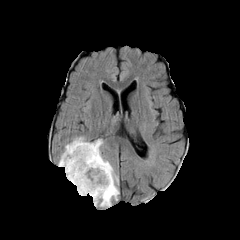
FLAIR magnetic resonance.
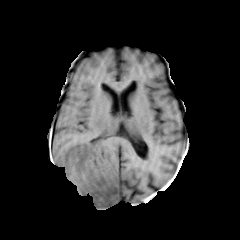
Same slice, T1-weighted MR.
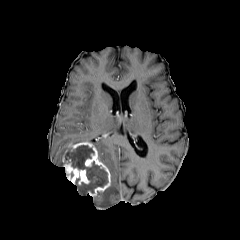
Same slice, post-contrast T1-weighted MRI.
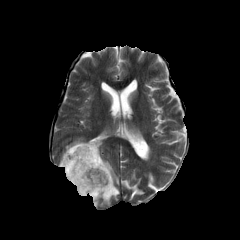
T2-weighted MR.
Image size 240x240
Annotated regions:
• enhancing tumor: bbox(62, 156, 89, 185); bbox(70, 142, 111, 197)
• non-enhancing tumor core: bbox(71, 150, 93, 170); bbox(89, 179, 107, 188)
• edema: bbox(87, 166, 107, 183); bbox(58, 144, 79, 165); bbox(70, 137, 85, 143); bbox(76, 184, 93, 195); bbox(78, 146, 91, 153); bbox(93, 139, 119, 206)